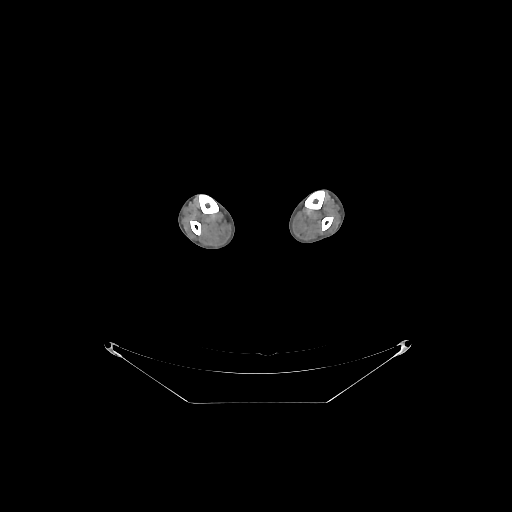

Image size 512x512; CT slice
Bone: bounding box [x1=199, y1=194, x2=218, y2=214], [x1=305, y1=190, x2=324, y2=210], [x1=190, y1=220, x2=200, y2=235], [x1=322, y1=217, x2=333, y2=230].